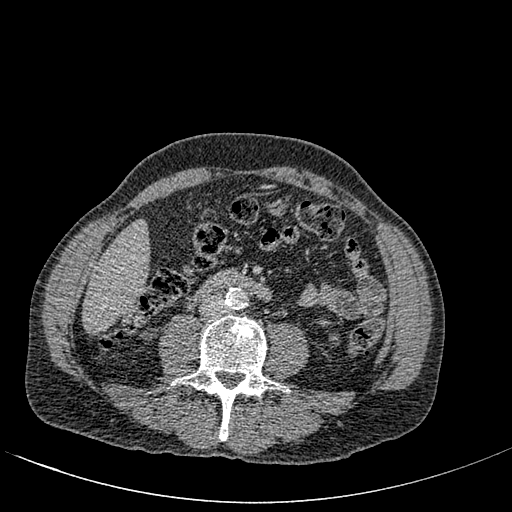

512x512; CT image; Abdomen
<segmentation>
  <liver>[84,223,147,329]</liver>
</segmentation>